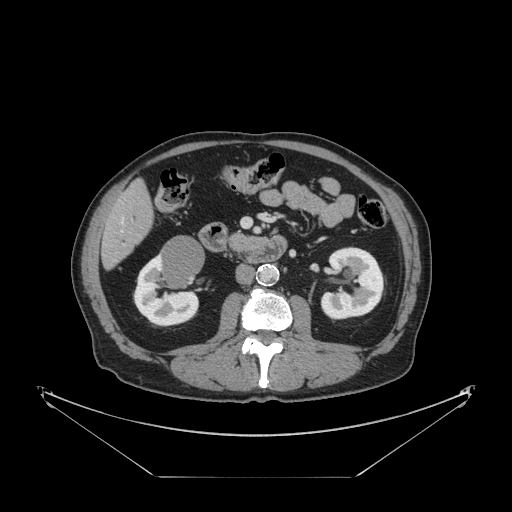

Liver, Computed tomography, Image size 512x512
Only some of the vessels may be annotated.
{"hepatic_vessel": ["(121,219,122,223)", "(121,230,122,231)"]}